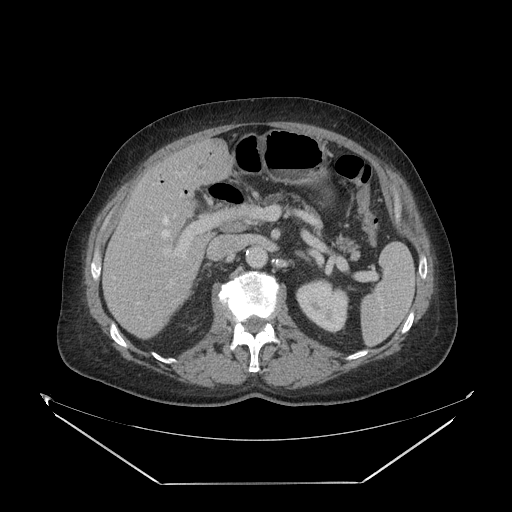

CT slice.

{"pancreas": ["(333,234,360,260)", "(262,193,284,205)", "(293,196,320,221)"]}